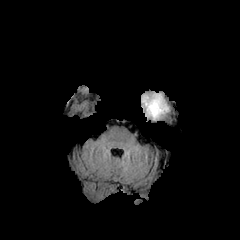
FLAIR MR image.
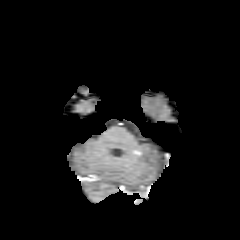
T1-weighted magnetic resonance.
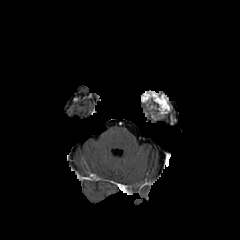
Post-contrast T1-weighted magnetic resonance.
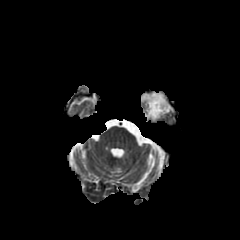
T2-weighted magnetic resonance.
{"non-enhancing_tumor_core": ["(145, 98, 161, 116)"], "enhancing_tumor": ["(141, 94, 170, 117)"]}